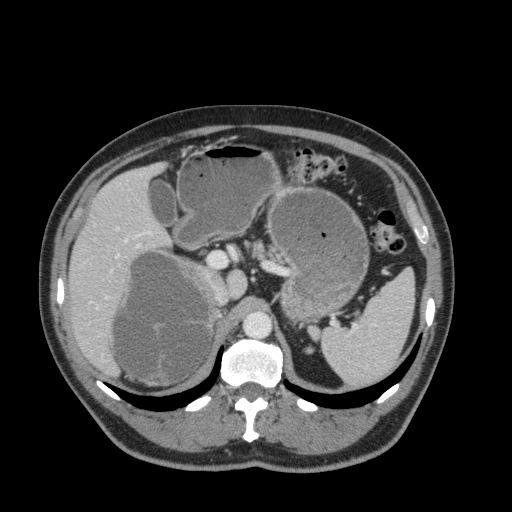 CT image.
liver: left=70, top=164, right=170, bottom=374; left=228, top=270, right=245, bottom=297